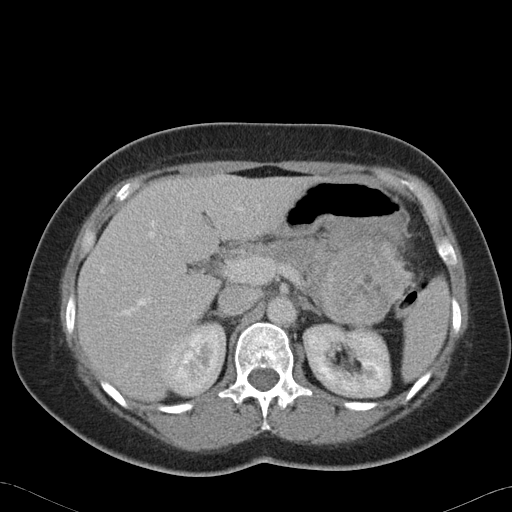

Computed tomography. Image size 512x512.
The pancreas is at (240, 240, 336, 319). The pancreatic tumor lies within (323, 237, 407, 324).